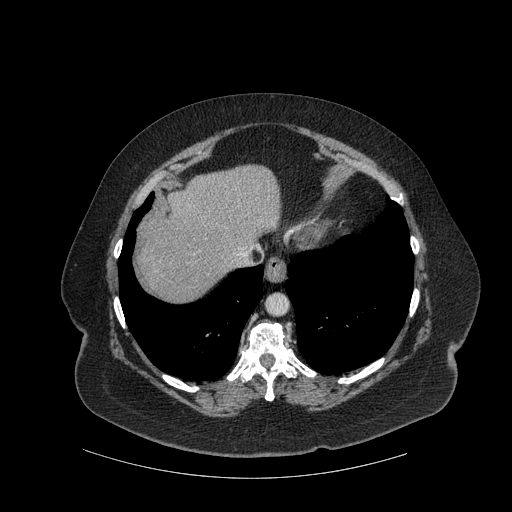 CT image
Bone — x1=410 y1=289 x2=418 y2=315, x1=411 y1=236 x2=419 y2=253, x1=227 y1=323 x2=315 y2=400, x1=391 y1=194 x2=402 y2=202, x1=338 y1=358 x2=383 y2=383, x1=114 y1=240 x2=121 y2=257, x1=162 y1=375 x2=198 y2=391, x1=114 y1=297 x2=124 y2=327.
Liver — x1=136 y1=165 x2=280 y2=303.
Lung — x1=118 y1=193 x2=263 y2=380, x1=285 y1=196 x2=413 y2=374.